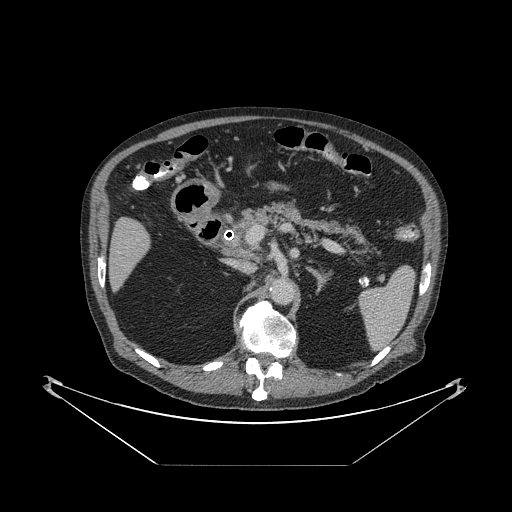 512x512 px | Abdomen | CT
Pancreas at bbox=[220, 202, 371, 251].